Computed tomography. 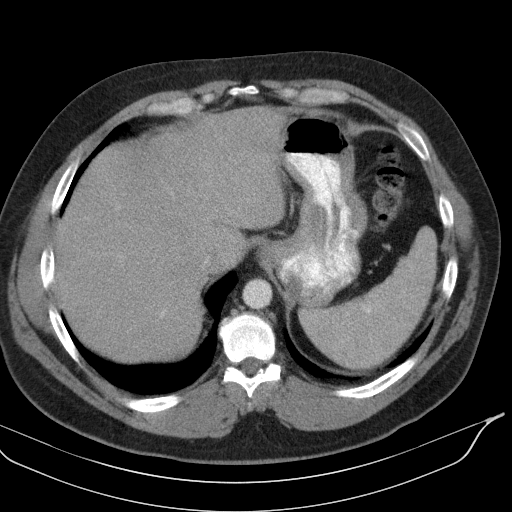 <segmentation>
  <spleen>bbox=[299, 228, 435, 368]</spleen>
</segmentation>